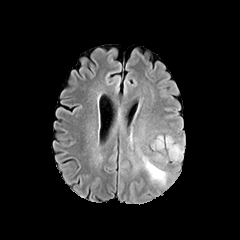
FLAIR magnetic resonance.
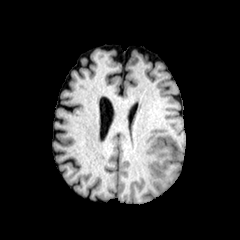
T1-weighted MRI of the same slice.
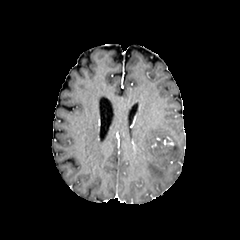
Post-contrast T1-weighted magnetic resonance.
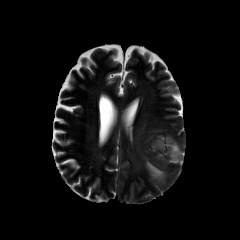
Same slice, T2-weighted MR.
Image size 240x240, Head
<segmentation>
  <edema>left=157, top=135, right=164, bottom=147; left=168, top=145, right=183, bottom=160; left=146, top=162, right=167, bottom=183</edema>
</segmentation>